Heart | MR | Field of view 400x400 mm | Image size 320x320
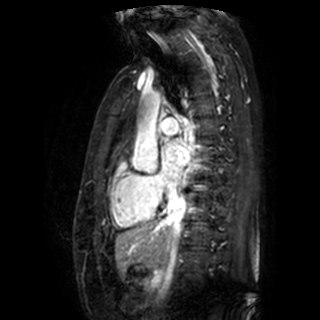
- left atrium: box=[163, 143, 190, 179]